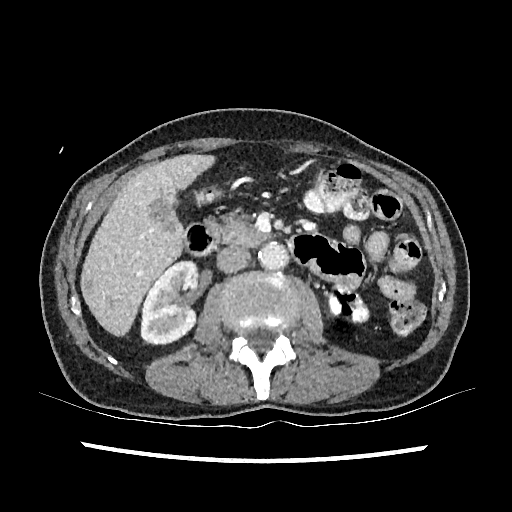 CT image

kidney:
  - (x1=141, y1=262, x2=196, y2=343)
liver:
  - (x1=83, y1=154, x2=212, y2=333)
liver_lesion:
  - (x1=149, y1=197, x2=173, y2=232)